240x240. Brain.
FLAIR magnetic resonance.
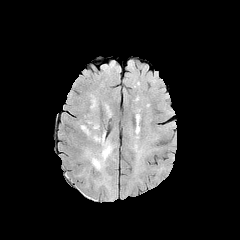
T1-weighted MRI.
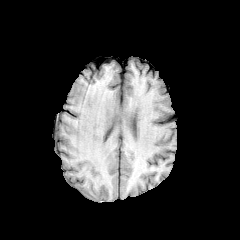
Post-contrast T1-weighted MR image.
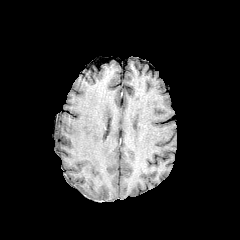
T2-weighted MR.
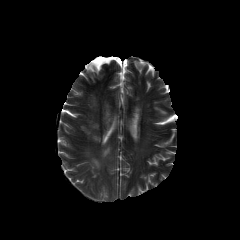
Edema at x1=101 y1=131 x2=112 y2=158, x1=92 y1=158 x2=101 y2=168.